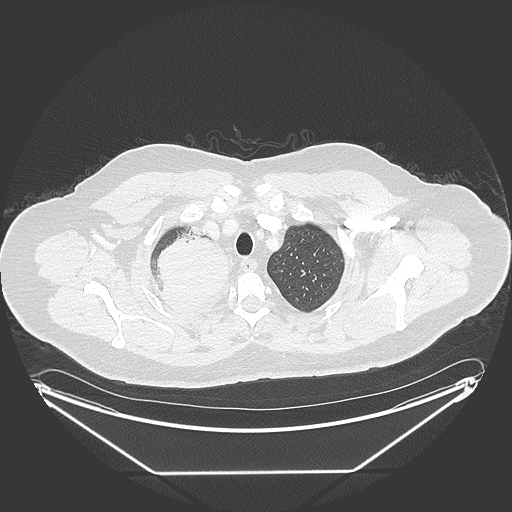
CT scan slice
lung_tumor:
  - (x1=151, y1=225, x2=229, y2=310)